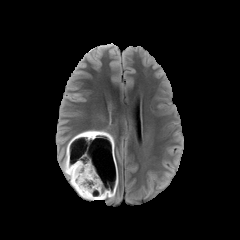
FLAIR MR.
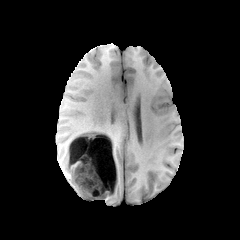
T1-weighted MRI of the same slice.
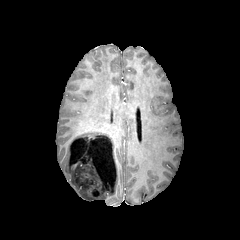
Post-contrast T1-weighted MRI.
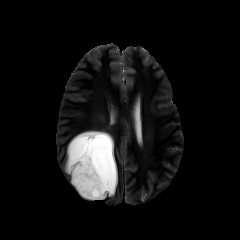
T2-weighted MR.
2 edema regions are bounded by box(63, 138, 117, 199); box(103, 136, 115, 175). The non-enhancing tumor core appears at box(68, 131, 115, 198).